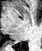

Magnetic resonance
• posterior hippocampus: region(6, 41, 13, 43)